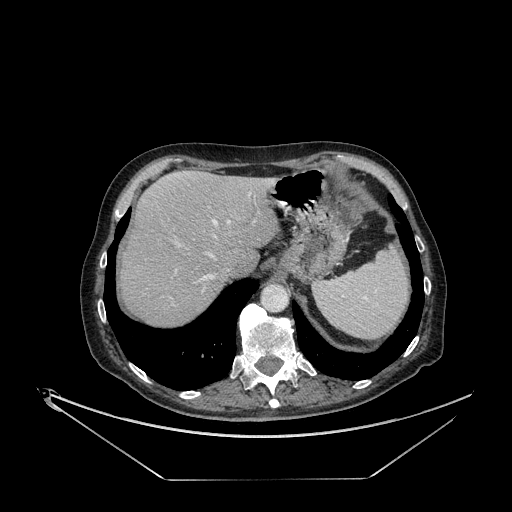

CT image | 512x512 px

The liver is located at <bbox>120, 170, 277, 327</bbox>.